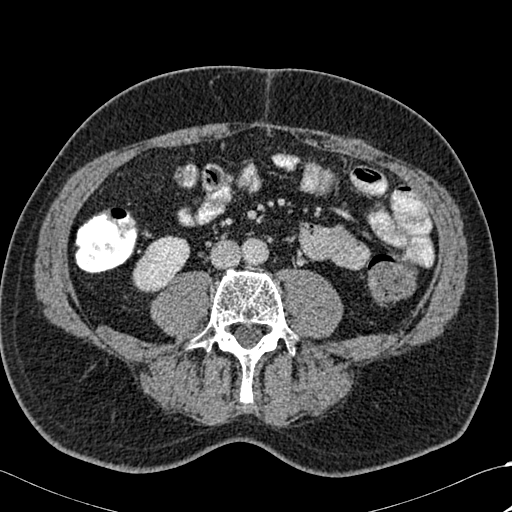 Computed tomography
Segmented structures:
• kidney: (134, 237, 188, 290)
• bone: (188, 269, 297, 403)